CT slice. Slice index 21. 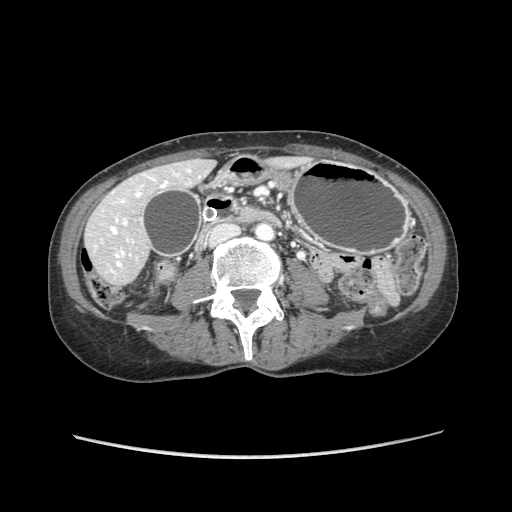 pancreas:
  - (237, 206, 268, 222)